Hippocampus, MRI 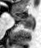 The posterior hippocampus lies within {"x1": 15, "y1": 17, "x2": 34, "y2": 28}. 2 anterior hippocampus regions are located at {"x1": 12, "y1": 13, "x2": 20, "y2": 16}, {"x1": 28, "y1": 15, "x2": 32, "y2": 16}.